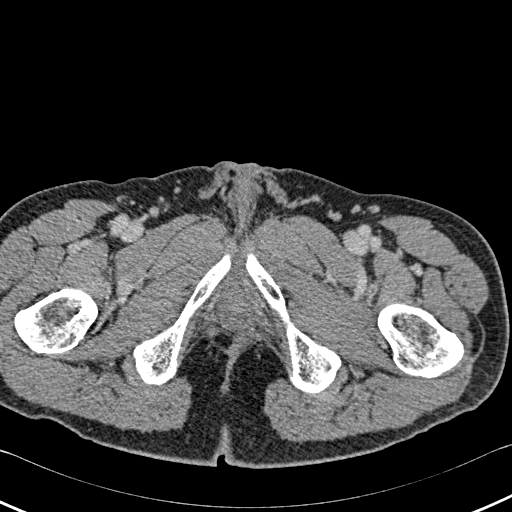 CT image.

<segmentation>
  <bone>378 304 463 377, 246 253 340 392, 15 289 97 353, 134 253 230 384</bone>
</segmentation>